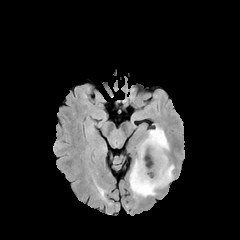
FLAIR MR.
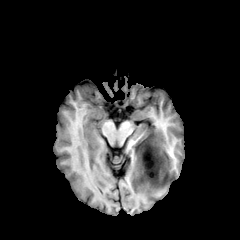
Same slice, T1-weighted MR image.
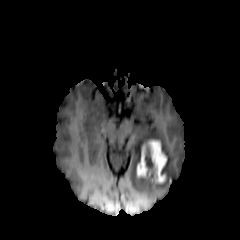
Same slice, post-contrast T1-weighted MR.
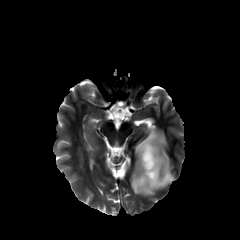
T2-weighted MR image of the same slice.
Head
Edema: l=130, t=127, r=174, b=196.
Non-enhancing tumor core: l=146, t=163, r=154, b=182; l=144, t=143, r=151, b=160.
Enhancing tumor: l=148, t=140, r=166, b=183; l=137, t=145, r=147, b=177.